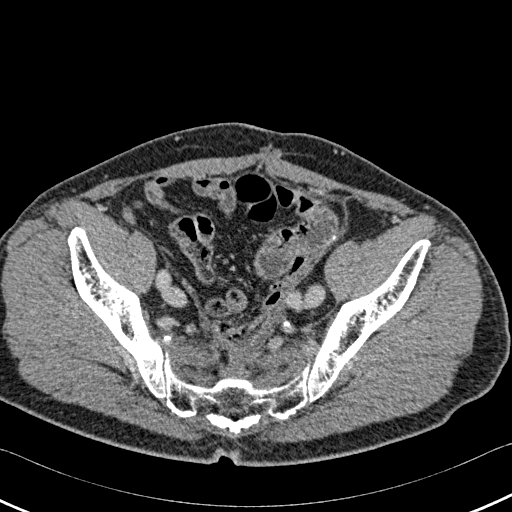 CT scan slice | 512x512
bone: [68,227,429,419], [206,414,260,433]